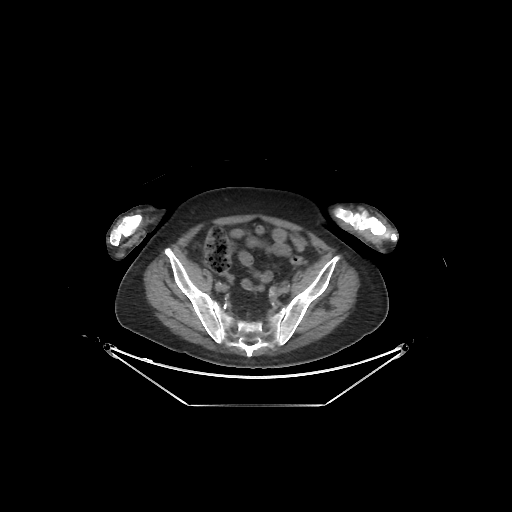 Image size 512x512; CT
bone:
  - (left=335, top=209, right=396, bottom=240)
  - (left=165, top=248, right=339, bottom=356)
  - (left=110, top=215, right=141, bottom=245)